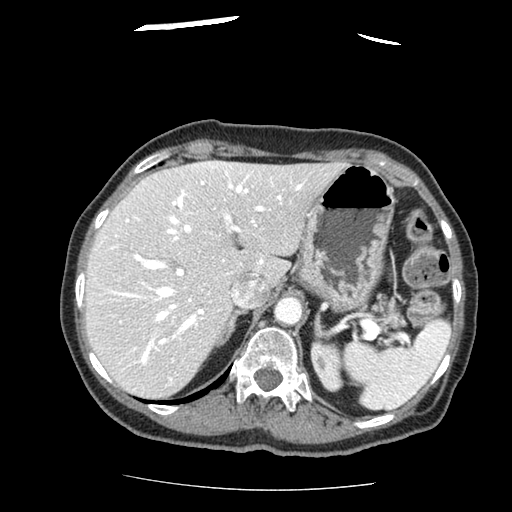
Image size 512x512 | CT scan slice

Pancreas = region(365, 294, 404, 330).